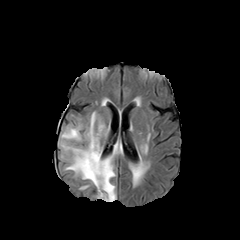
FLAIR magnetic resonance.
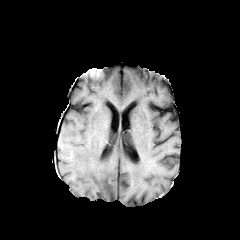
T1-weighted MRI.
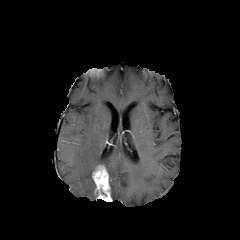
Post-contrast T1-weighted MR image.
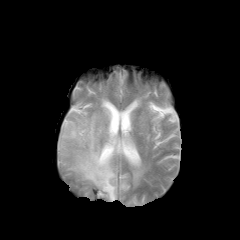
T2-weighted magnetic resonance of the same slice.
Edema = 132:167:141:181, 58:112:109:197, 104:141:122:199.
Enhancing tumor = 92:165:111:201.
Non-enhancing tumor core = 93:156:109:171.